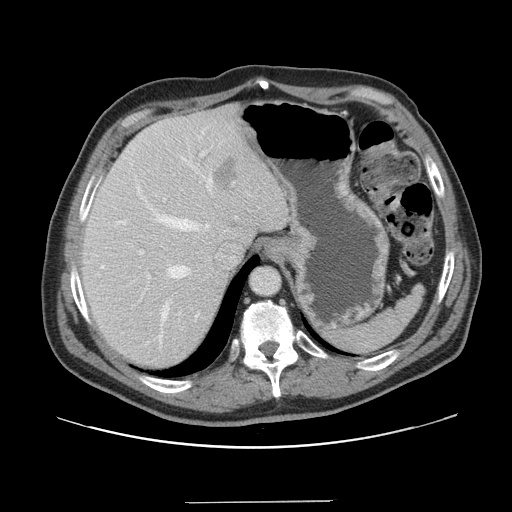
CT slice | Liver
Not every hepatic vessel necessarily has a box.
The liver tumor appears at 214 157 234 184. 12 hepatic vessel regions appear at 205 224 209 227, 147 275 149 278, 200 152 204 156, 117 221 125 223, 150 208 199 230, 139 250 143 254, 137 186 139 193, 162 303 168 320, 168 266 188 277, 207 177 211 190, 164 198 165 200, 142 196 146 200.